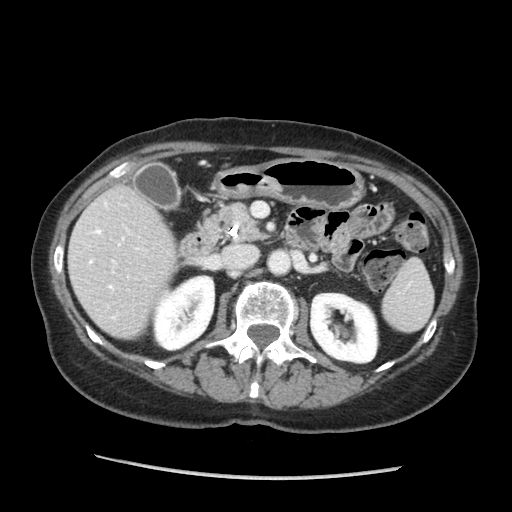

Computed tomography.

Pancreatic tumor at <box>223,205,249,222</box>.
Pancreas at <box>216,203,264,240</box>.